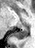 Image size 35x48; MR
<segmentation>
  <posterior_hippocampus>bbox=[13, 26, 29, 39]</posterior_hippocampus>
</segmentation>